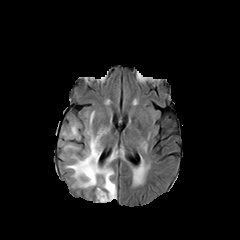
FLAIR MRI.
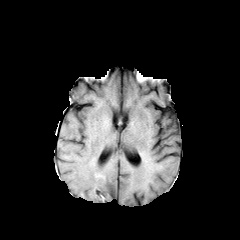
T1-weighted MR image.
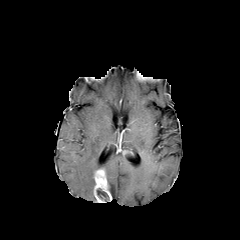
Post-contrast T1-weighted MRI.
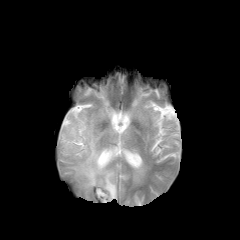
T2-weighted magnetic resonance.
Image size 240x240. Head.
The edema is located at left=62, top=122, right=123, bottom=201. The enhancing tumor lies within left=94, top=168, right=111, bottom=197. 2 non-enhancing tumor core regions are located at left=96, top=188, right=108, bottom=201; left=106, top=172, right=113, bottom=195.